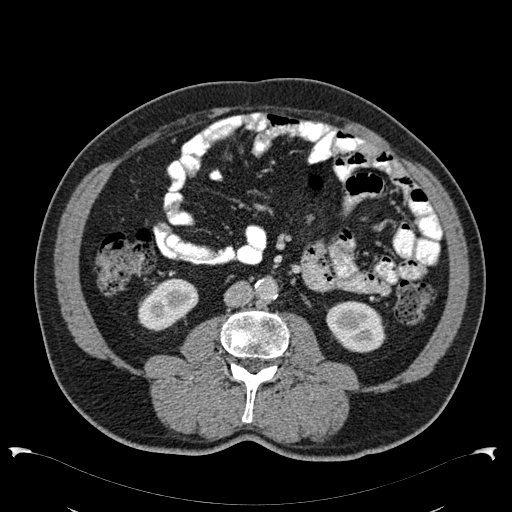

CT slice | Abdomen

{
  "kidney": [
    "326, 301, 384, 352",
    "138, 279, 197, 330"
  ]
}